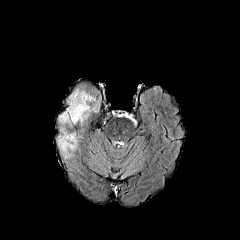
FLAIR MRI.
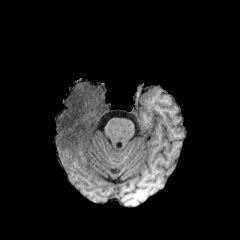
Same slice, T1-weighted MRI.
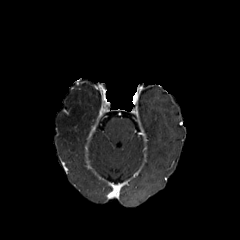
Post-contrast T1-weighted MR.
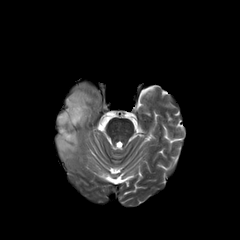
T2-weighted MRI.
240x240 px, Head
The edema is at (56, 83, 101, 159).